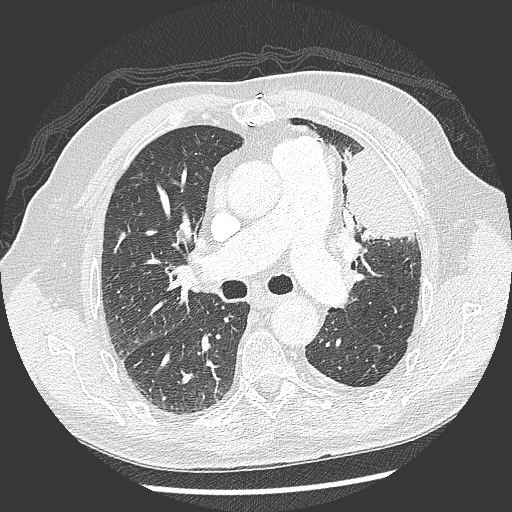
CT scan slice; Lung
<segmentation>
  <lung_tumor>[343,147,415,241]</lung_tumor>
</segmentation>